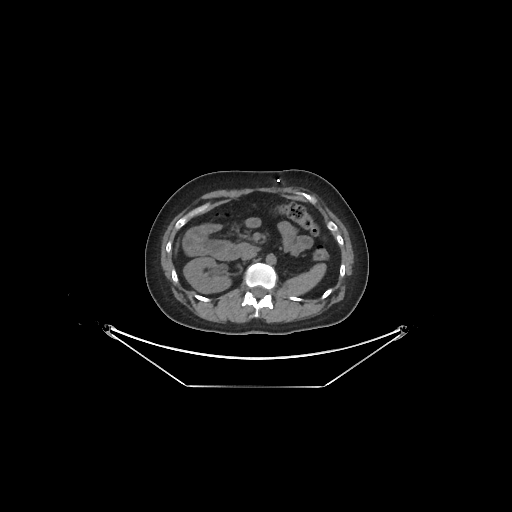
Abdomen; CT scan slice
Kidney: bounding box <bbox>185, 257, 229, 293</bbox>.